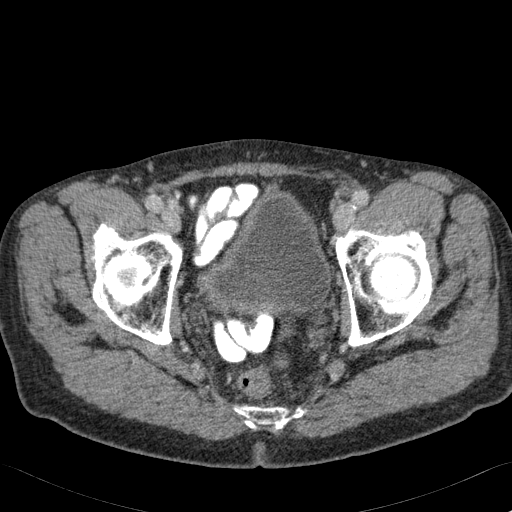
Image size 512x512. CT.

<segmentation>
  <urinary_bladder>l=200, t=196, r=331, b=310</urinary_bladder>
</segmentation>